Brain
FLAIR MR.
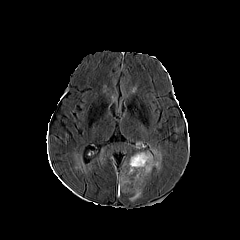
T1-weighted MR.
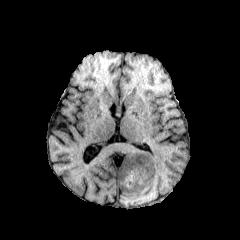
Post-contrast T1-weighted magnetic resonance.
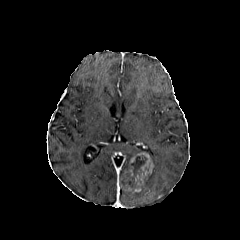
T2-weighted MRI.
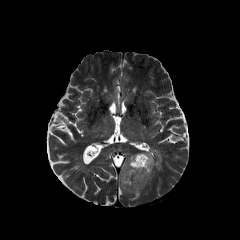
Enhancing tumor: bounding box box=[120, 151, 153, 193].
Edema: bounding box box=[129, 192, 141, 201]; box=[149, 147, 163, 172].
Non-enhancing tumor core: bounding box box=[121, 156, 154, 190].